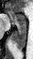 Image size 33x59, MRI slice
The anterior hippocampus is bounded by <box>7,11,25,26</box>. The posterior hippocampus is at <box>13,27,25,49</box>.